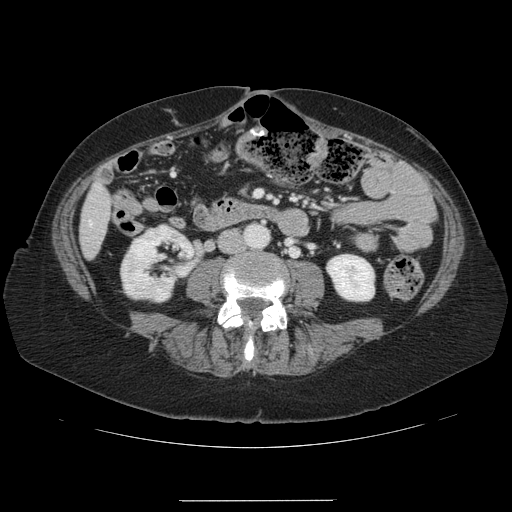 Abdomen, CT slice
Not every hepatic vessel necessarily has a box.
Hepatic vessel = 88:221:91:224.